240x240. Brain.
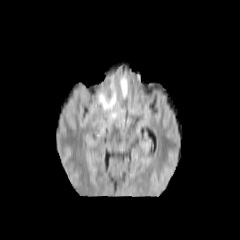
FLAIR MRI.
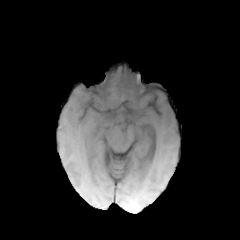
T1-weighted MR of the same slice.
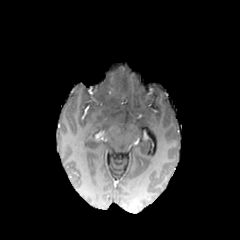
Post-contrast T1-weighted MR image of the same slice.
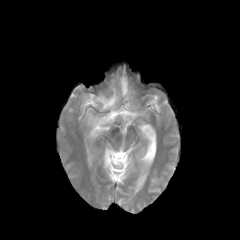
T2-weighted MRI.
* non-enhancing tumor core: 86, 84, 114, 108
* edema: 90, 123, 105, 137; 120, 76, 127, 97